Abdomen | CT slice | Slice 157/299

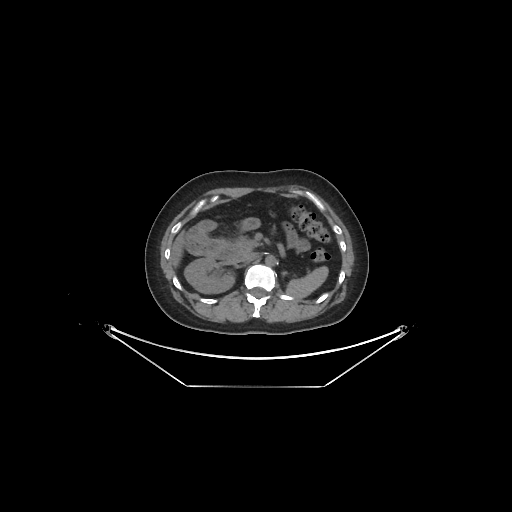

Liver: bounding box (170, 231, 184, 272).
Kidney: bounding box (185, 256, 233, 293).